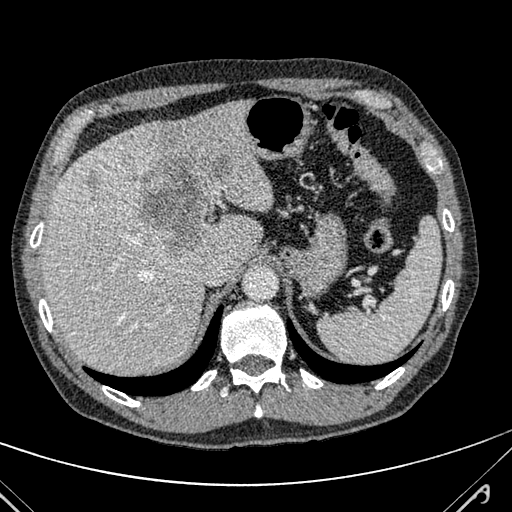
CT image
<segmentation>
  <hepatic_lesion>left=131, top=145, right=229, bottom=258; left=88, top=177, right=103, bottom=187</hepatic_lesion>
  <liver>left=44, top=99, right=272, bottom=373</liver>
</segmentation>